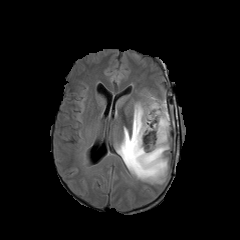
FLAIR MR.
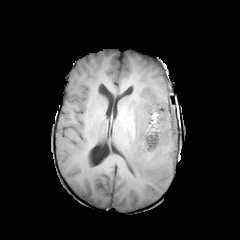
T1-weighted magnetic resonance.
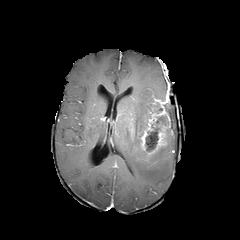
Post-contrast T1-weighted MRI.
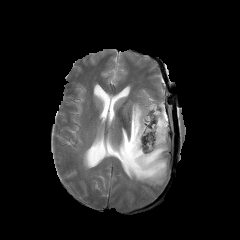
T2-weighted MR image of the same slice.
Head
Edema: bounding box box=[116, 90, 173, 185].
Non-enhancing tumor core: bounding box box=[141, 112, 166, 149]; box=[122, 141, 132, 157].
Enhancing tumor: bounding box box=[157, 132, 164, 145].